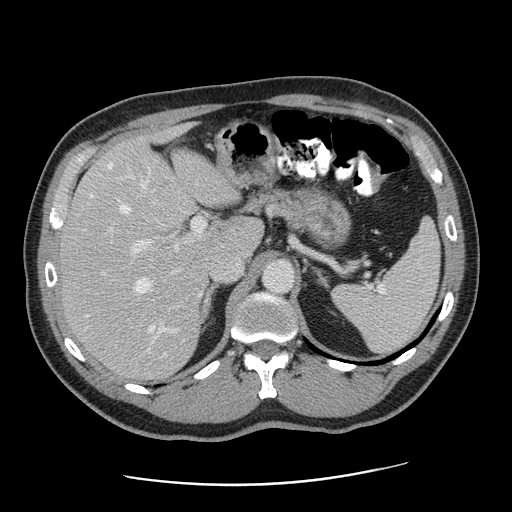 CT scan slice

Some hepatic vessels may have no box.
14 hepatic vessel regions are located at x1=174 y1=269 x2=180 y2=271, x1=175 y1=242 x2=178 y2=249, x1=121 y1=205 x2=128 y2=212, x1=109 y1=162 x2=112 y2=167, x1=132 y1=239 x2=152 y2=251, x1=142 y1=181 x2=148 y2=186, x1=203 y1=244 x2=247 y2=281, x1=203 y1=274 x2=203 y2=277, x1=165 y1=354 x2=166 y2=355, x1=136 y1=277 x2=150 y2=292, x1=185 y1=216 x2=206 y2=242, x1=149 y1=325 x2=175 y2=331, x1=152 y1=339 x2=154 y2=342, x1=91 y1=194 x2=92 y2=195. The liver tumor is at x1=162 y1=178 x2=174 y2=188.